FLAIR MR image.
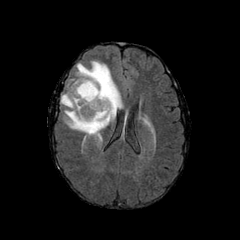
T1-weighted MR image.
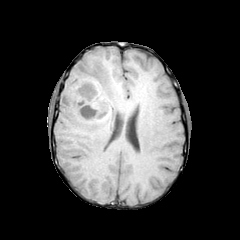
Post-contrast T1-weighted MRI.
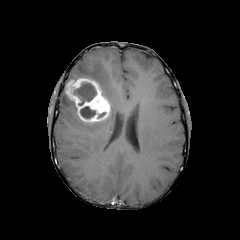
T2-weighted MR image.
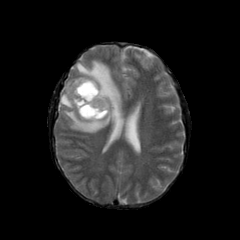
240x240 px
Enhancing tumor: (x1=64, y1=77, x2=110, y2=122).
Non-enhancing tumor core: (x1=80, y1=106, x2=95, y2=118), (x1=73, y1=82, x2=96, y2=105).
Edema: (x1=61, y1=60, x2=122, y2=134).